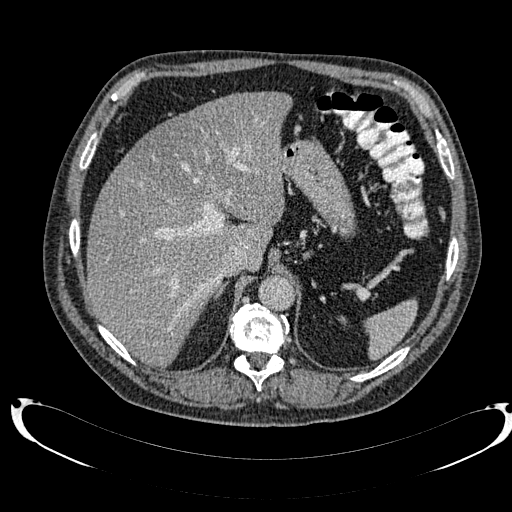 CT scan slice

Findings:
* liver lesion: 133:95:242:204
* liver: 87:91:291:366